Image size 512x512, Slice 40/93, CT image
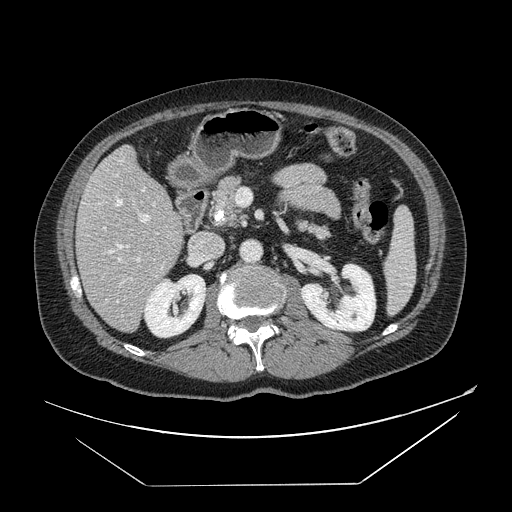 Pancreatic tumor = 224,201,239,217.
Pancreas = 298,218,330,239; 213,177,245,225.